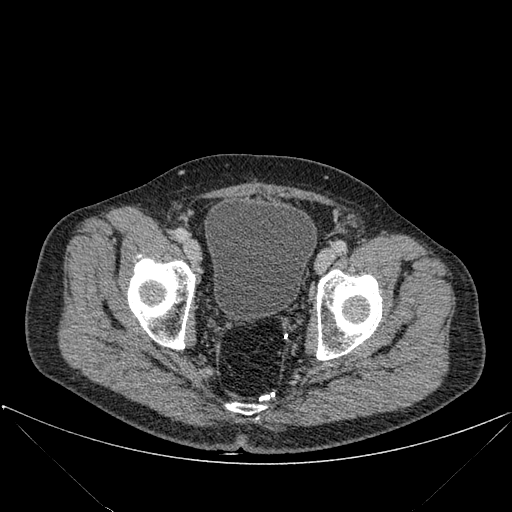 Lower abdomen. CT slice. urinary_bladder:
  - (x1=204, y1=196, x2=317, y2=320)
bone:
  - (x1=316, y1=270, x2=381, y2=360)
  - (x1=226, y1=402, x2=266, y2=414)
  - (x1=128, y1=255, x2=195, y2=349)